CT, Slice 307/856, Abdomen

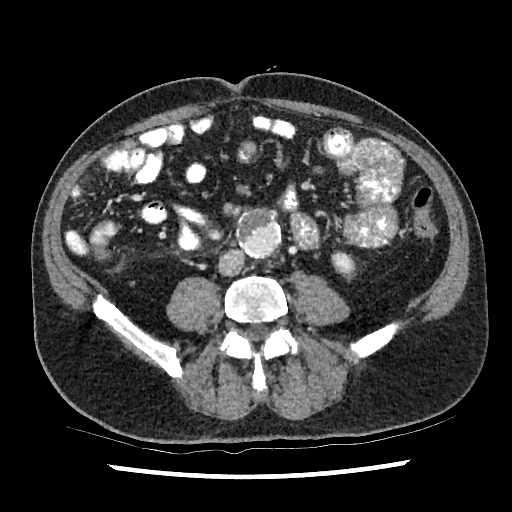
<segmentation>
  <kidney>(x1=341, y1=263, x2=352, y2=272)</kidney>
</segmentation>